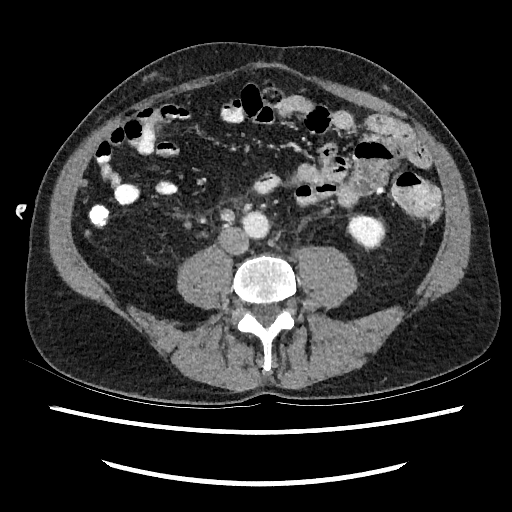
CT image
kidney:
  - rect(349, 217, 383, 246)